CT; 512x512 px 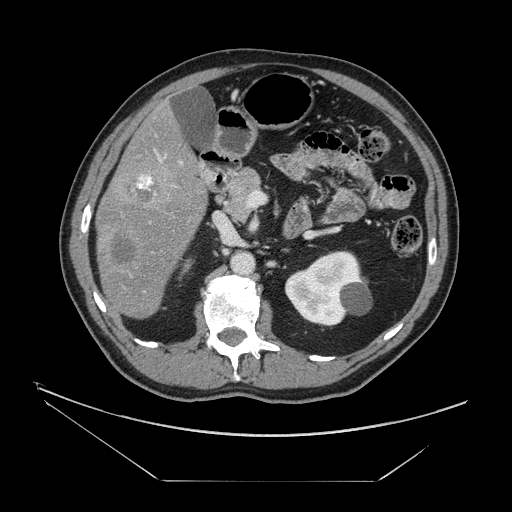

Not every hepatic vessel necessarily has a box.
Hepatic vessel: bounding box region(159, 156, 162, 160).
Liver tumor: bounding box region(126, 172, 159, 202); region(114, 239, 138, 265).